CT. Slice 509 of 751.

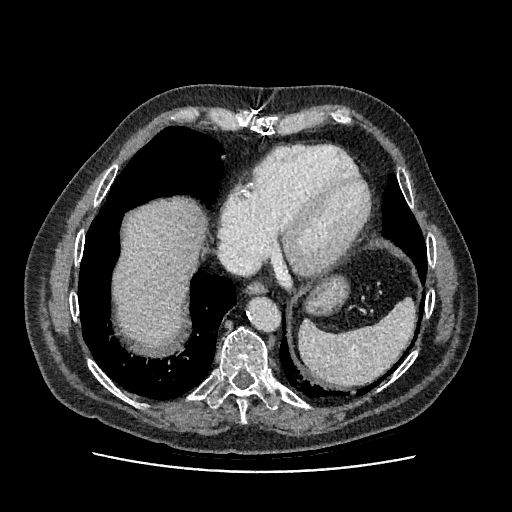
Annotated regions:
- liver: 113,200,203,345